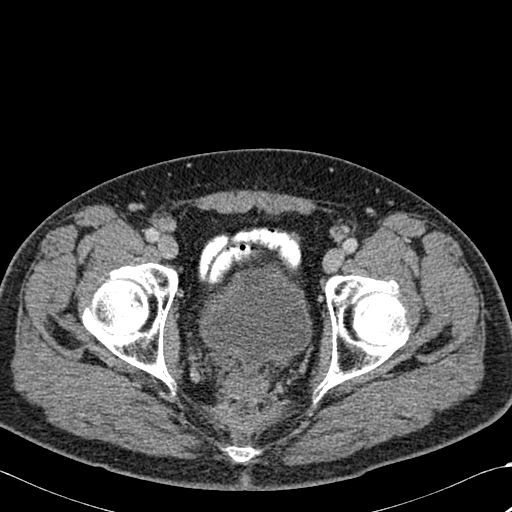
CT scan slice
3 bone regions are bounded by x1=319 y1=275 x2=409 y2=393, x1=226 y1=446 x2=257 y2=461, x1=83 y1=263 x2=177 y2=386.